CT scan slice, Abdomen 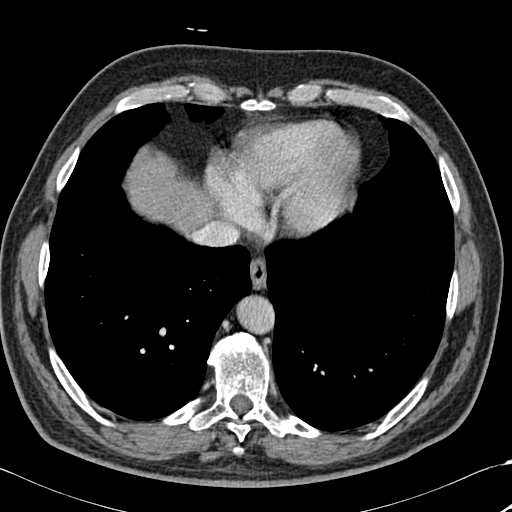

Annotated regions:
• lung: (x1=264, y1=115, x2=454, y2=431), (x1=184, y1=103, x2=223, y2=123), (x1=44, y1=103, x2=251, y2=420)
• liver: (x1=128, y1=166, x2=210, y2=237)
• bone: (x1=243, y1=100, x2=269, y2=109), (x1=116, y1=86, x2=182, y2=111), (x1=50, y1=351, x2=106, y2=423), (x1=38, y1=243, x2=49, y2=283), (x1=57, y1=150, x2=77, y2=189), (x1=367, y1=380, x2=426, y2=438), (x1=440, y1=159, x2=459, y2=210), (x1=164, y1=333, x2=319, y2=441), (x1=447, y1=275, x2=457, y2=316), (x1=358, y1=95, x2=403, y2=117)